CT
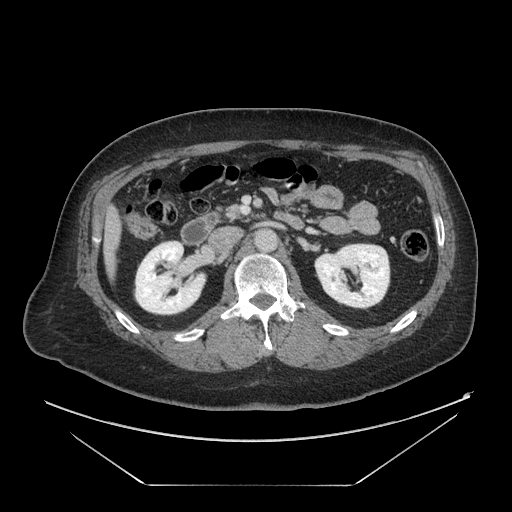

Pancreas — region(227, 206, 239, 218).